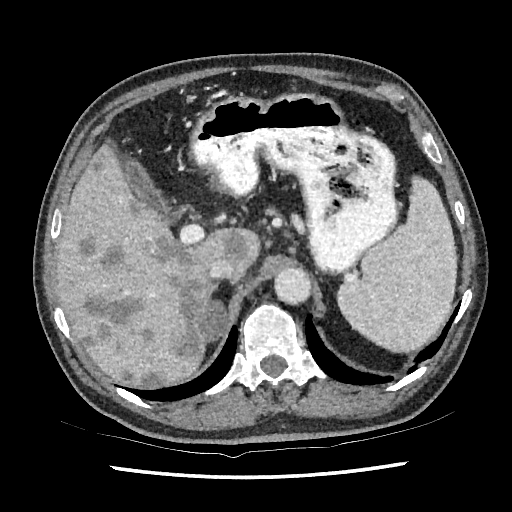
CT slice. Liver. liver:
  - l=191, t=229, r=258, b=283
  - l=57, t=142, r=203, b=384
focal_liver_lesion:
  - l=218, t=231, r=245, b=261
  - l=142, t=369, r=164, b=384
  - l=85, t=295, r=144, b=339
  - l=125, t=199, r=146, b=218
  - l=122, t=371, r=130, b=379
  - l=114, t=339, r=123, b=354
  - l=93, t=158, r=104, b=172
  - l=149, t=236, r=212, b=360
  - l=140, t=327, r=153, b=342
  - l=82, t=336, r=93, b=347
  - l=76, t=238, r=95, b=257
  - l=104, t=245, r=127, b=267